CT image. Slice 446 of 871.
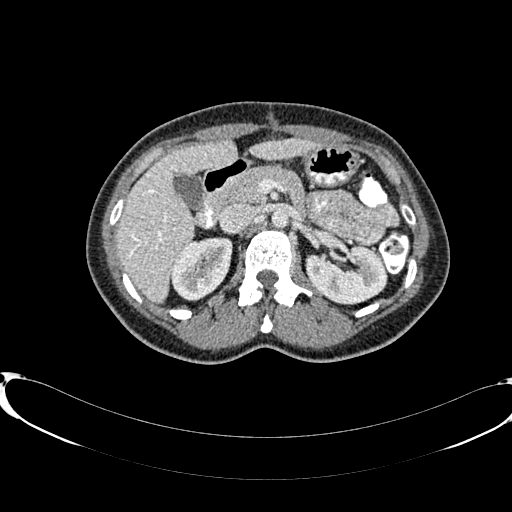
Liver at {"x1": 116, "y1": 139, "x2": 236, "y2": 302}, {"x1": 251, "y1": 139, "x2": 316, "y2": 158}.
Kidney at {"x1": 307, "y1": 244, "x2": 385, "y2": 302}, {"x1": 173, "y1": 239, "x2": 230, "y2": 299}.